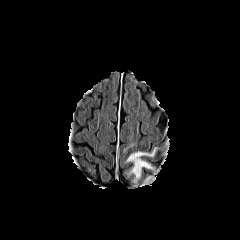
FLAIR MR.
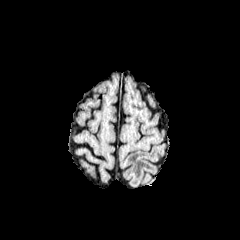
T1-weighted MR.
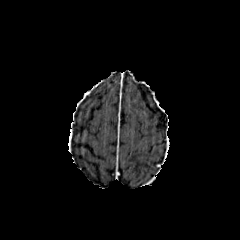
Post-contrast T1-weighted magnetic resonance.
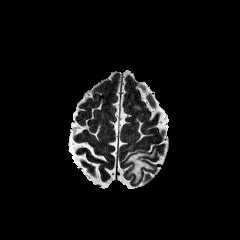
T2-weighted MR.
240x240
The edema is located at (126, 148, 157, 186).